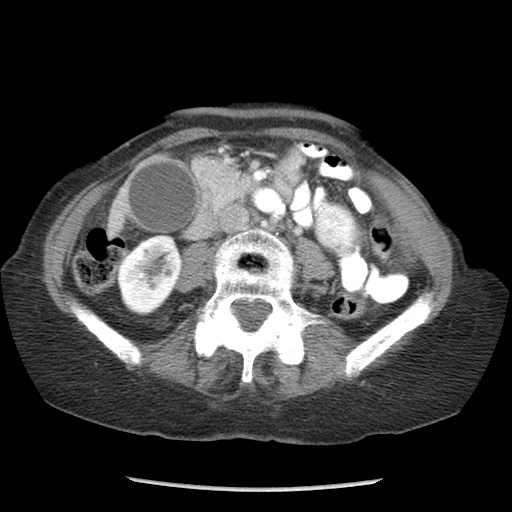
CT slice.

• pancreas: 198 158 243 205